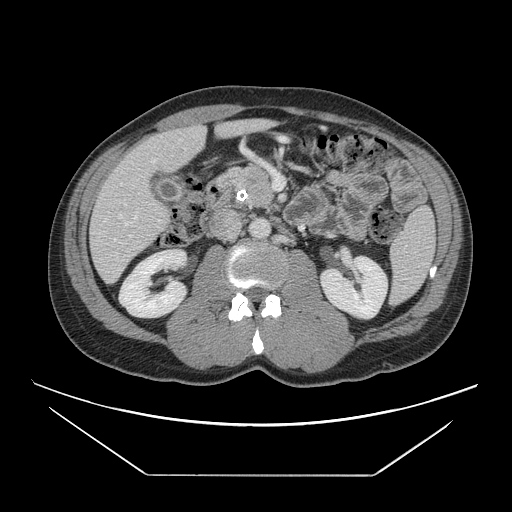
CT
- pancreas: [235,168,271,207]